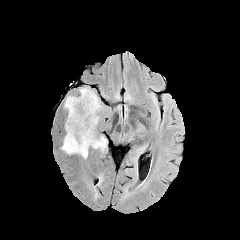
FLAIR magnetic resonance.
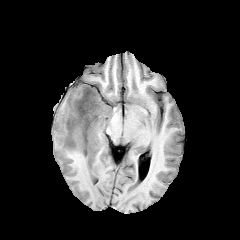
Same slice, T1-weighted MR.
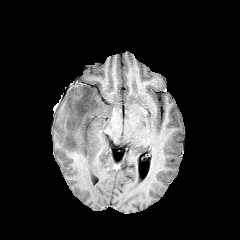
Post-contrast T1-weighted MR image.
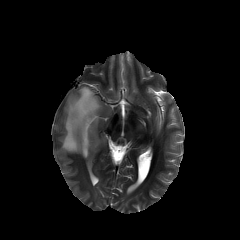
T2-weighted magnetic resonance.
Brain
<segmentation>
  <edema>60:86:106:158</edema>
  <non-enhancing_tumor_core>75:88:95:128</non-enhancing_tumor_core>
</segmentation>